Slice 67 of 155
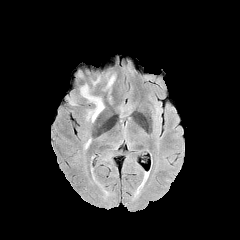
FLAIR magnetic resonance.
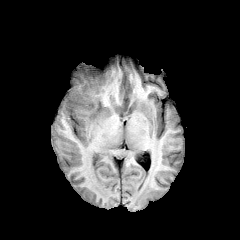
T1-weighted MR of the same slice.
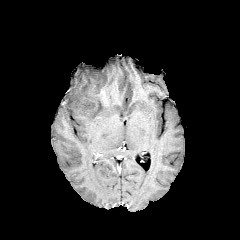
Same slice, post-contrast T1-weighted magnetic resonance.
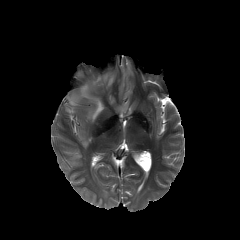
T2-weighted magnetic resonance.
Edema at left=69, top=97, right=77, bottom=106; left=79, top=72, right=116, bottom=122.